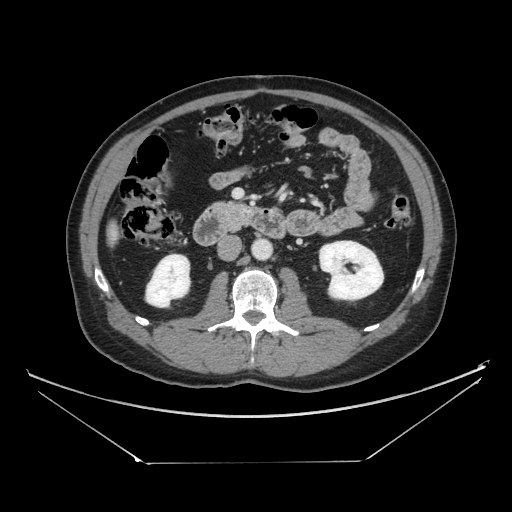
CT

Pancreatic tumor — [238,204,252,216].
Pancreas — [226,202,252,229].